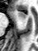

MR, Medial temporal lobe
The anterior hippocampus is at <bbox>19, 11, 26, 17</bbox>.